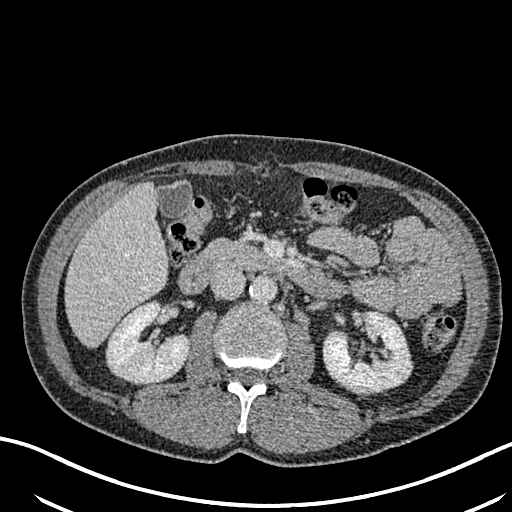 CT slice
Kidney: bounding box x1=323, y1=312, x2=410, y2=392; x1=107, y1=303, x2=188, y2=382.
Liver: bounding box x1=66, y1=182, x2=167, y2=346.